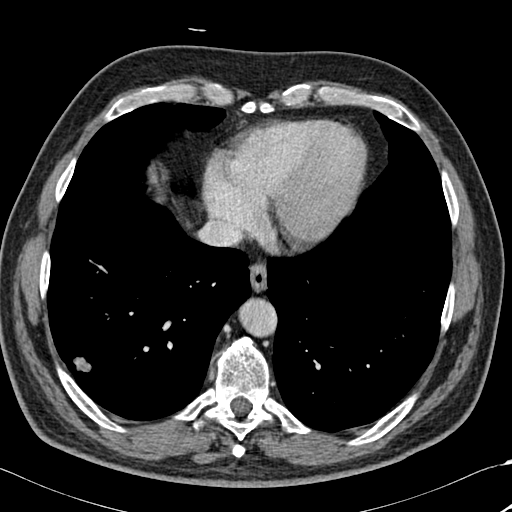

CT scan slice

<segmentation>
  <bone>[x1=106, y1=86, x2=182, y2=119], [x1=233, y1=445, x2=244, y2=456], [x1=58, y1=369, x2=122, y2=431], [x1=350, y1=396, x2=414, y2=444], [x1=361, y1=95, x2=408, y2=122], [x1=410, y1=117, x2=419, y2=129], [x1=56, y1=160, x2=74, y2=200], [x1=441, y1=287, x2=454, y2=328], [x1=40, y1=253, x2=49, y2=294], [x1=442, y1=173, x2=458, y2=223], [x1=176, y1=337, x2=309, y2=439], [x1=243, y1=102, x2=271, y2=112]</bone>
  <lung>[x1=266, y1=111, x2=452, y2=432], [x1=47, y1=102, x2=251, y2=420], [x1=170, y1=176, x2=195, y2=197]</lung>
</segmentation>